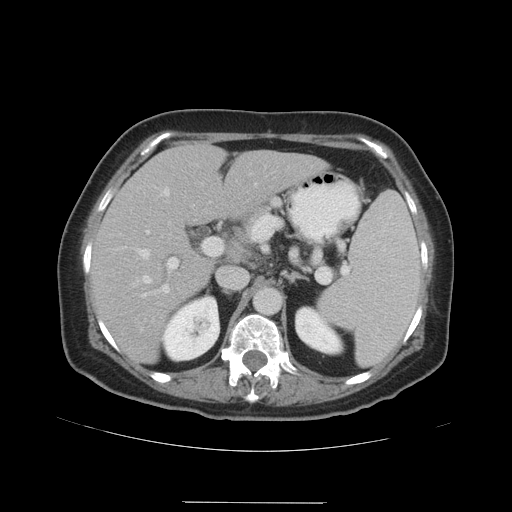 Abdomen | CT slice | Image size 512x512
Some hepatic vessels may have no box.
hepatic vessel: box(150, 291, 157, 293); box(193, 220, 195, 221); box(255, 183, 256, 185); box(165, 189, 168, 194); box(137, 249, 149, 257); box(159, 285, 168, 292); box(143, 276, 150, 282); box(142, 293, 145, 297); box(146, 230, 149, 233); box(167, 257, 178, 268); box(141, 329, 142, 330)